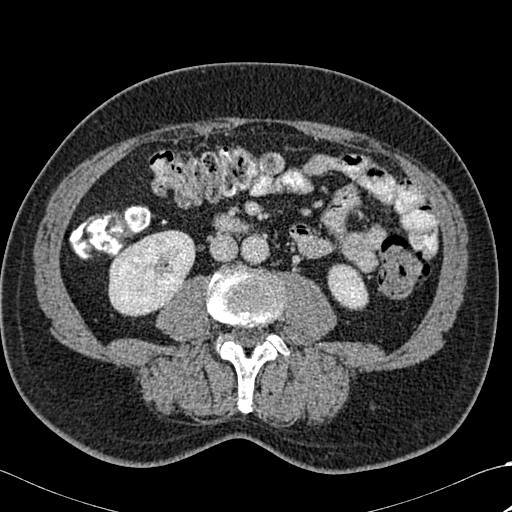 CT slice

Annotated regions:
• kidney: bbox(329, 266, 366, 307); bbox(109, 231, 194, 315)
• bone: bbox(216, 334, 288, 412); bbox(206, 266, 286, 331)